Image size 240x240
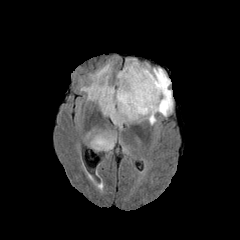
FLAIR MR.
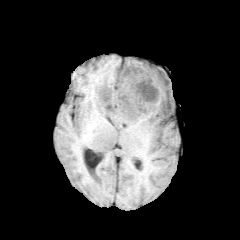
T1-weighted MR of the same slice.
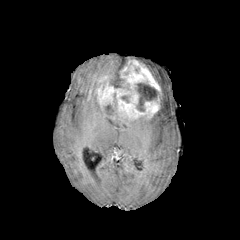
Same slice, post-contrast T1-weighted magnetic resonance.
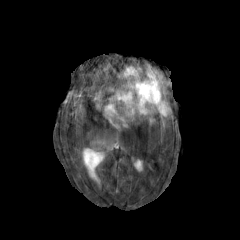
T2-weighted MRI.
Non-enhancing tumor core: bounding box <bbox>120, 94, 130, 102</bbox>, <bbox>135, 81, 158, 112</bbox>, <bbox>105, 104, 113, 114</bbox>.
Edema: bounding box <bbox>80, 60, 123, 130</bbox>, <bbox>123, 62, 173, 127</bbox>, <bbox>91, 132, 116, 151</bbox>, <bbox>115, 71, 120, 84</bbox>.
Enhancing tumor: bounding box <bbox>95, 60, 160, 125</bbox>.